CT slice.

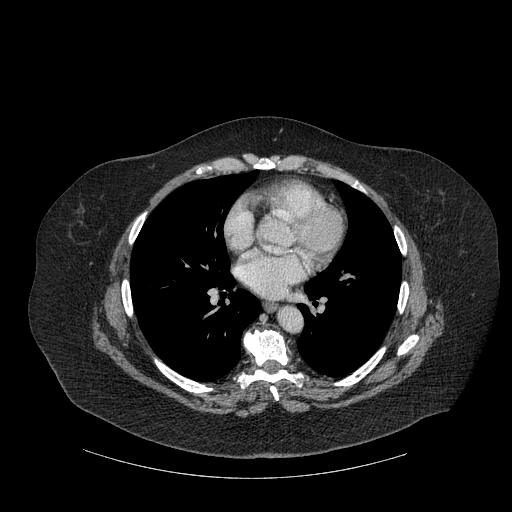

lung:
  - region(299, 245, 384, 361)
  - region(138, 199, 239, 375)
bone:
  - region(387, 220, 411, 253)
  - region(393, 272, 417, 311)
  - region(113, 267, 138, 303)
  - region(149, 192, 161, 204)
  - region(138, 342, 210, 399)
  - region(396, 332, 418, 354)
  - region(341, 343, 390, 391)
  - region(128, 203, 154, 236)
  - region(234, 324, 307, 400)
  - region(378, 196, 400, 218)